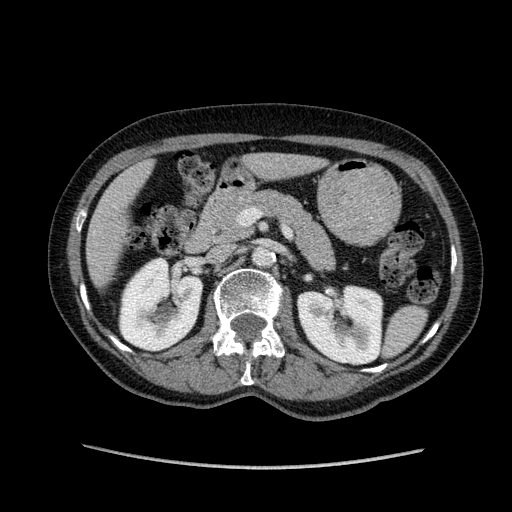
Liver. CT image.
2 kidney regions appear at left=298, top=287, right=381, bottom=363; left=120, top=259, right=201, bottom=350. 2 liver regions appear at left=84, top=164, right=149, bottom=282; left=244, top=151, right=316, bottom=177.